Field of view 384 mm wide, 2.50 mm slice spacing | CT image

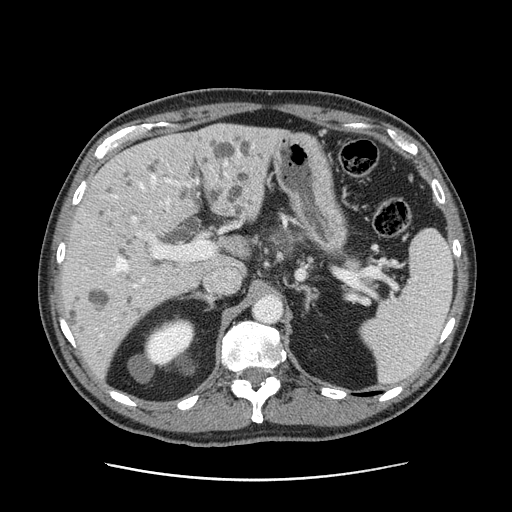
2 pancreas regions are bounded by box=[342, 255, 372, 284]; box=[276, 229, 303, 254].